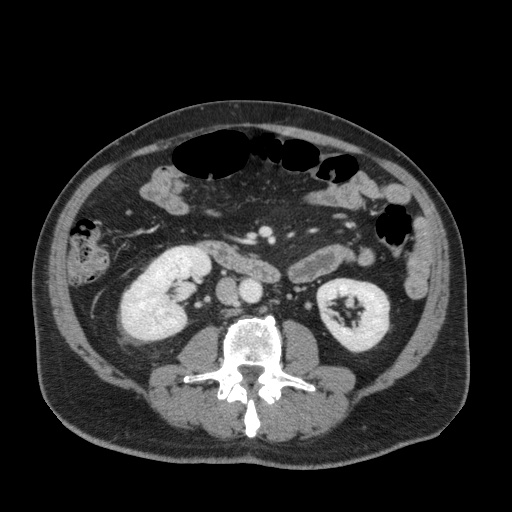 CT; Abdomen

Kidney at 121 246 210 339, 317 279 388 350.